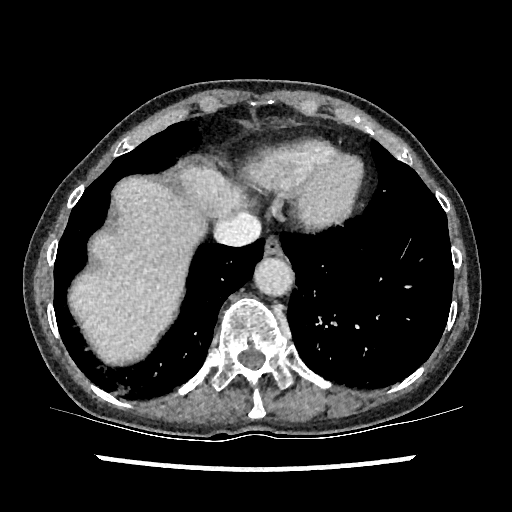
CT scan slice

2 liver regions are bounded by <bbox>248, 166, 258, 179</bbox>, <bbox>70, 167, 241, 361</bbox>.